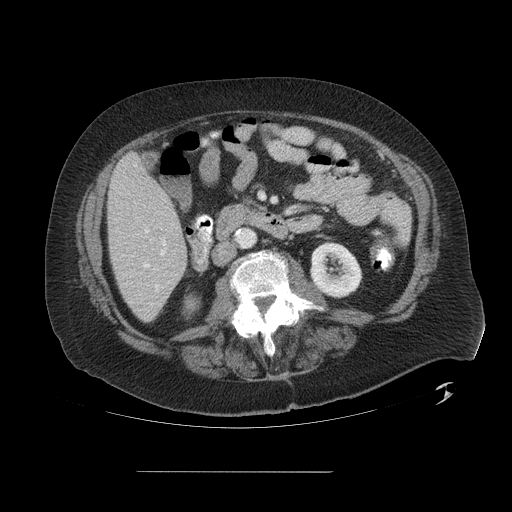 Liver | CT scan slice
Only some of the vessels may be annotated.
Hepatic vessel: box=[144, 264, 148, 267]; box=[161, 237, 165, 245]; box=[155, 284, 158, 290]; box=[135, 164, 136, 166]; box=[145, 228, 148, 232]; box=[161, 250, 164, 254].